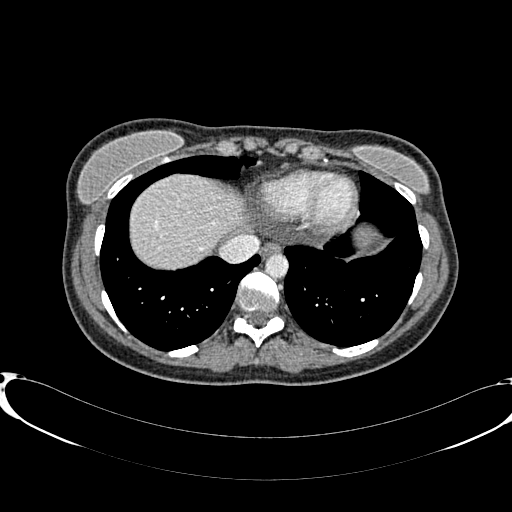 CT, 512x512 px

Liver — bbox(359, 231, 369, 244); bbox(131, 175, 242, 267).